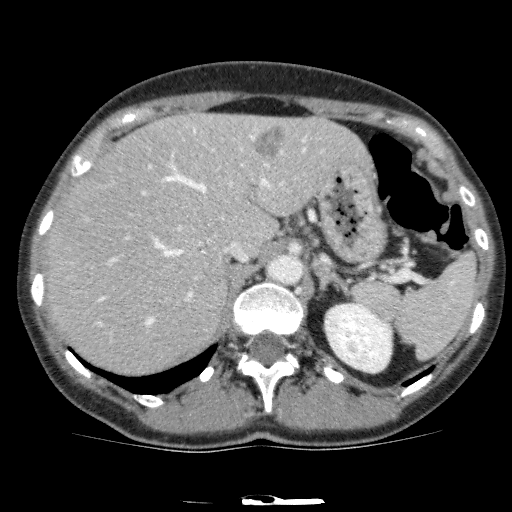

CT
Hepatic lesion — <box>187,236,209,253</box>, <box>252,123,286,160</box>.
Kidney — <box>325,304,391,372</box>.
Liver — <box>45,113,372,371</box>.